Brain
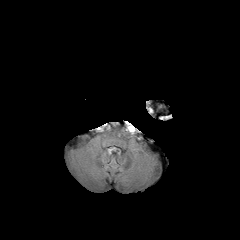
FLAIR magnetic resonance.
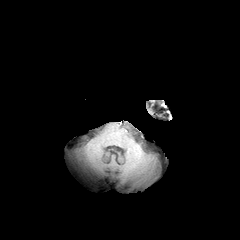
T1-weighted magnetic resonance of the same slice.
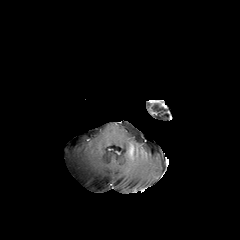
Same slice, post-contrast T1-weighted MRI.
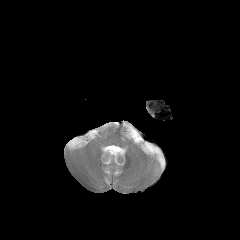
T2-weighted MR image.
Edema — x1=105, y1=145, x2=120, y2=155; x1=125, y1=124, x2=133, y2=137.